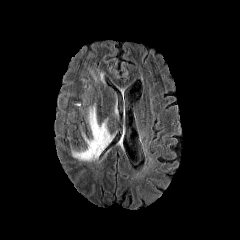
FLAIR magnetic resonance.
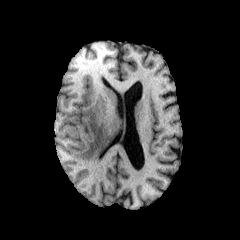
T1-weighted MR.
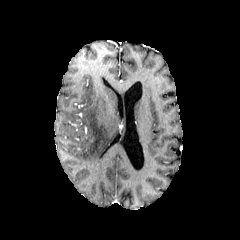
Post-contrast T1-weighted MR image.
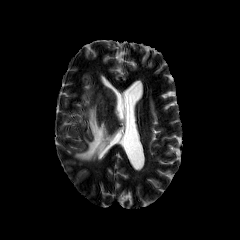
T2-weighted MR of the same slice.
Head, Image size 240x240
The edema is located at [x1=71, y1=103, x2=114, y2=161].